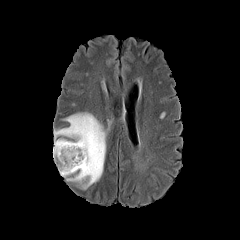
FLAIR MR.
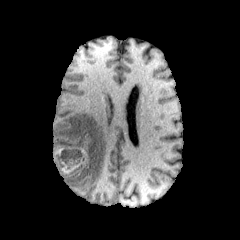
Same slice, T1-weighted MRI.
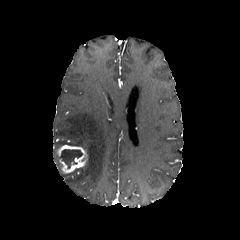
Same slice, post-contrast T1-weighted MRI.
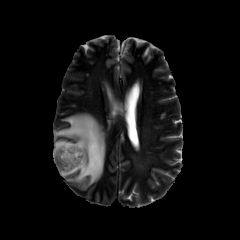
T2-weighted MRI of the same slice.
Image size 240x240. Head.
The edema is bounded by [x1=53, y1=113, x2=109, y2=190]. The non-enhancing tumor core appears at [x1=53, y1=149, x2=82, y2=174]. The enhancing tumor appears at [x1=57, y1=144, x2=87, y2=173].